Brain.
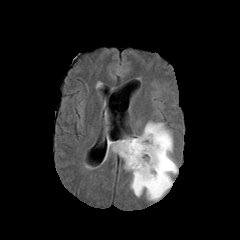
FLAIR MR.
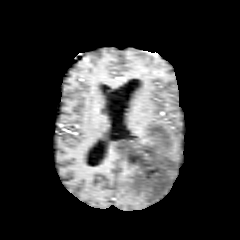
T1-weighted MR image.
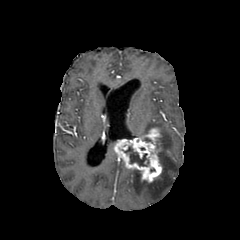
Post-contrast T1-weighted MRI.
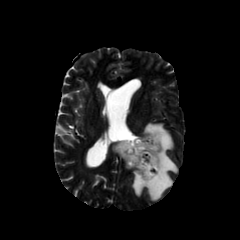
T2-weighted MR.
enhancing tumor: (left=114, top=127, right=162, bottom=182) | non-enhancing tumor core: (left=126, top=147, right=146, bottom=165), (left=135, top=169, right=157, bottom=184) | edema: (left=125, top=121, right=178, bottom=201), (left=107, top=136, right=115, bottom=152)